Slice 106/155. Field of view 240x240 mm.
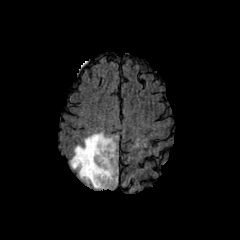
FLAIR MRI.
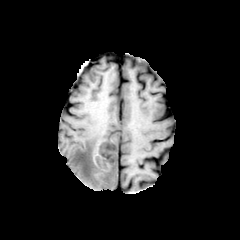
T1-weighted magnetic resonance.
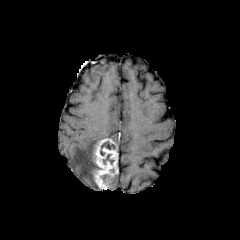
Post-contrast T1-weighted magnetic resonance of the same slice.
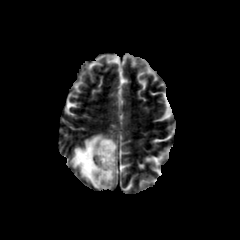
Same slice, T2-weighted magnetic resonance.
Edema = x1=70 y1=132 x2=107 y2=188.
Non-enhancing tumor core = x1=102 y1=142 x2=114 y2=149.
Enhancing tumor = x1=92 y1=138 x2=118 y2=189.